FLAIR MR.
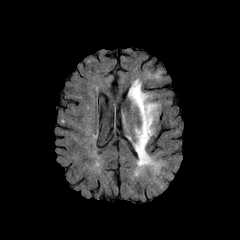
T1-weighted MR.
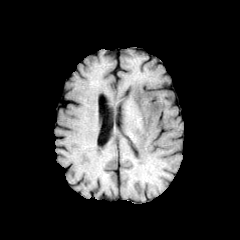
Post-contrast T1-weighted magnetic resonance.
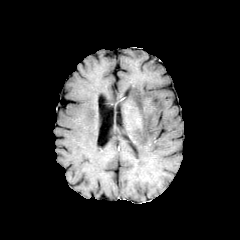
T2-weighted MRI.
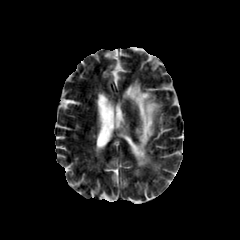
Brain
- edema: x1=128, y1=79, x2=160, y2=167